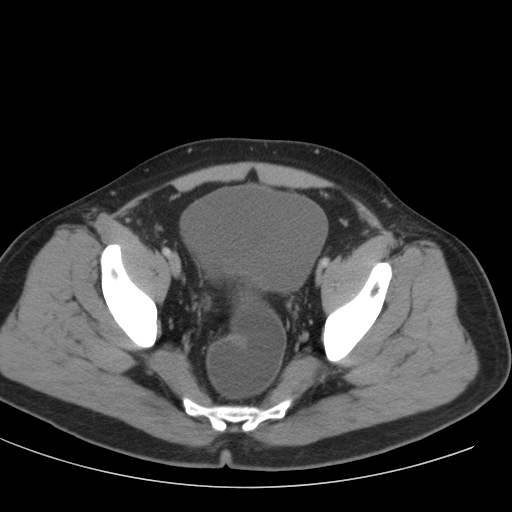

CT slice
Annotated regions:
- urinary bladder: 183 184 327 299